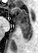
Image size 38x53, Magnetic resonance
posterior_hippocampus:
  - box(18, 24, 30, 40)
anterior_hippocampus:
  - box(12, 8, 29, 24)